Computed tomography.

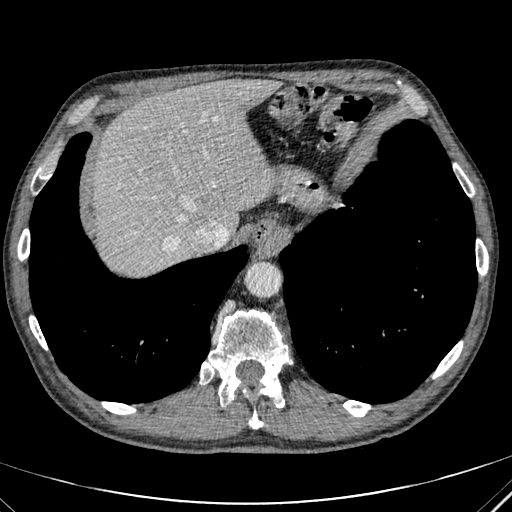
{
  "liver": [
    {"x1": 92, "y1": 79, "x2": 280, "y2": 275}
  ]
}